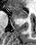 Medial temporal lobe | Image size 36x45 | MRI slice
anterior hippocampus: bbox=[10, 7, 27, 18]